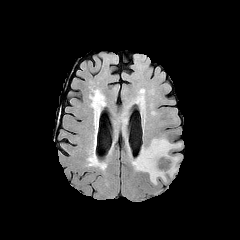
FLAIR magnetic resonance.
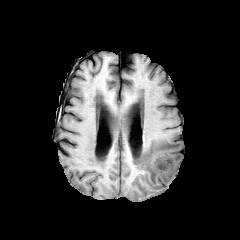
T1-weighted MR of the same slice.
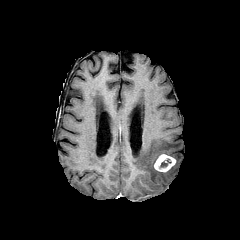
Post-contrast T1-weighted MRI.
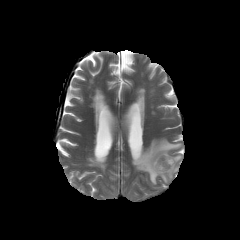
Same slice, T2-weighted magnetic resonance.
Head
The edema appears at region(132, 138, 181, 184). The enhancing tumor is bounded by region(153, 153, 176, 172).